FLAIR MR.
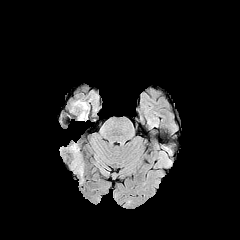
T1-weighted MRI.
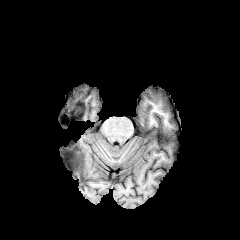
Post-contrast T1-weighted MR.
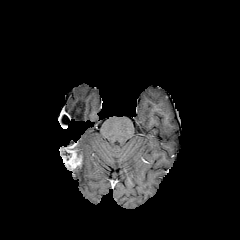
T2-weighted MR image.
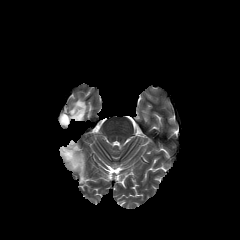
240x240 px
non-enhancing_tumor_core:
  - 70, 102, 83, 115
enhancing_tumor:
  - 60, 143, 81, 169
edema:
  - 77, 156, 83, 181
  - 69, 99, 89, 119